Computed tomography. Slice index 106.

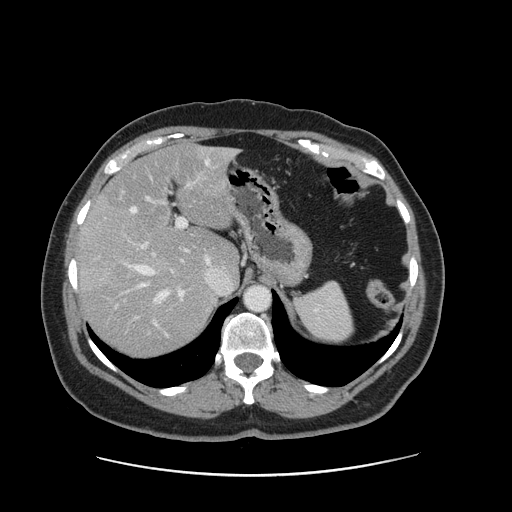
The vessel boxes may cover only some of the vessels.
Liver tumor at l=108, t=262, r=130, b=289.
Hepatic vessel at l=179, t=290, r=183, b=300; l=136, t=265, r=153, b=275; l=176, t=217, r=186, b=227; l=187, t=182, r=194, b=186; l=147, t=197, r=152, b=201; l=205, t=160, r=209, b=164; l=139, t=283, r=146, b=287; l=140, t=244, r=147, b=247; l=185, t=249, r=188, b=251; l=154, t=321, r=157, b=325; l=157, t=290, r=168, b=301.